CT scan slice

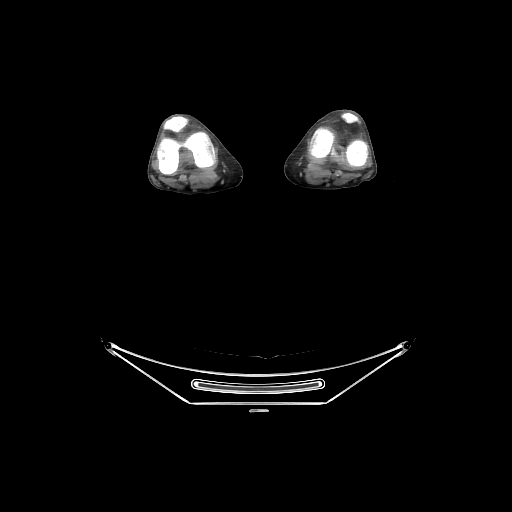
4 bone regions are located at rect(342, 113, 358, 122); rect(164, 116, 187, 131); rect(156, 132, 215, 174); rect(309, 128, 367, 168).